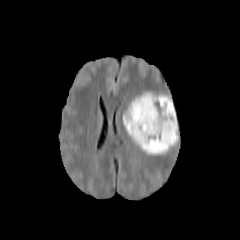
FLAIR MR image.
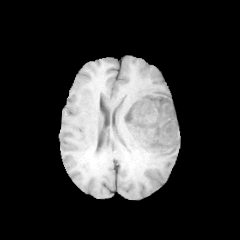
T1-weighted magnetic resonance of the same slice.
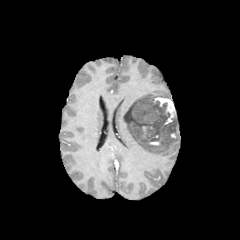
Post-contrast T1-weighted magnetic resonance.
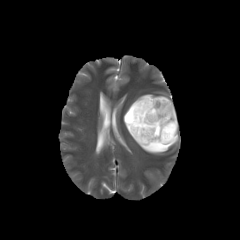
T2-weighted magnetic resonance.
{
  "edema": [
    "x1=124 y1=118 x2=178 y2=155",
    "x1=124 y1=91 x2=153 y2=114"
  ],
  "non-enhancing_tumor_core": [
    "x1=124 y1=98 x2=178 y2=146"
  ],
  "enhancing_tumor": [
    "x1=141 y1=126 x2=147 y2=137",
    "x1=152 y1=96 x2=176 y2=124"
  ]
}